FLAIR MR.
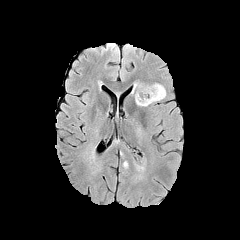
T1-weighted MRI.
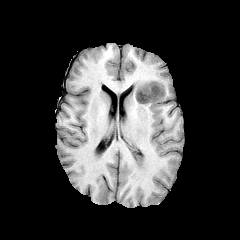
Post-contrast T1-weighted MR.
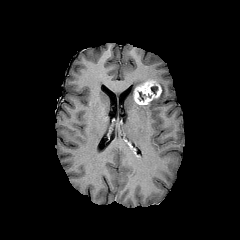
T2-weighted MR.
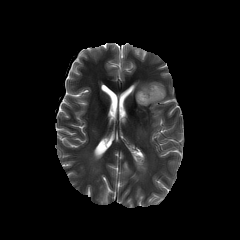
<segmentation>
  <enhancing_tumor>(left=134, top=80, right=161, bottom=104)</enhancing_tumor>
  <edema>(left=133, top=156, right=146, bottom=175), (left=129, top=81, right=142, bottom=95), (left=137, top=83, right=166, bottom=106)</edema>
  <non-enhancing_tumor_core>(left=151, top=83, right=158, bottom=95), (left=137, top=91, right=151, bottom=101)</non-enhancing_tumor_core>
</segmentation>